CT image

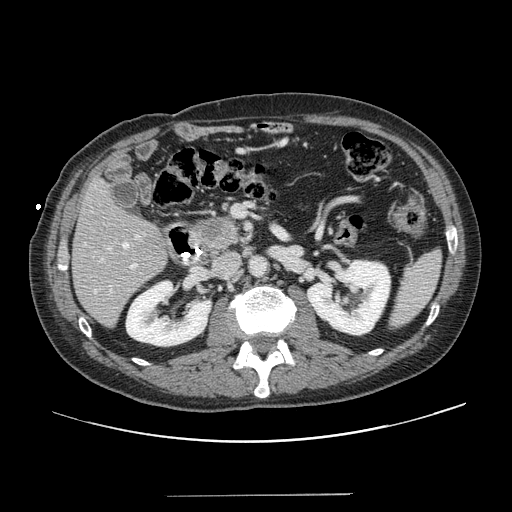
<segmentation>
  <pancreatic_tumor>box(197, 216, 237, 248)</pancreatic_tumor>
  <pancreas>box(192, 215, 242, 257)</pancreas>
</segmentation>